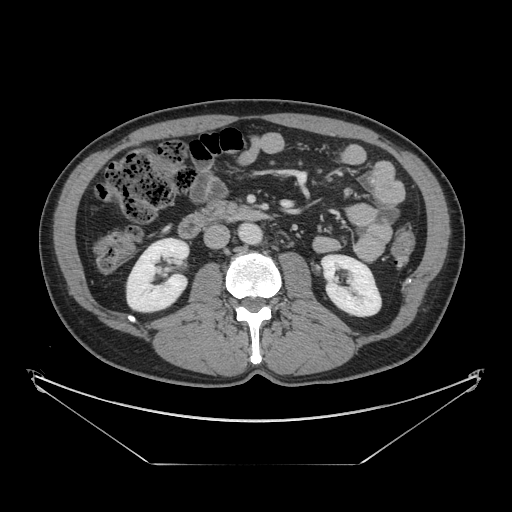 Abdomen. CT image. Image size 512x512.
The pancreas is bounded by box(192, 200, 236, 224).